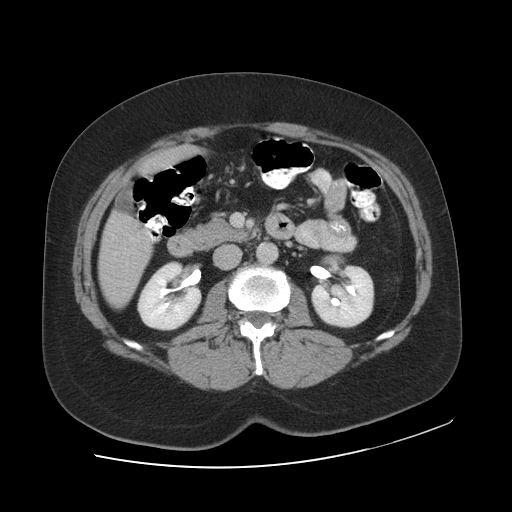

CT

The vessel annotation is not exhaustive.
{"hepatic_vessel": ["[129, 236, 138, 241]", "[113, 252, 117, 254]"]}